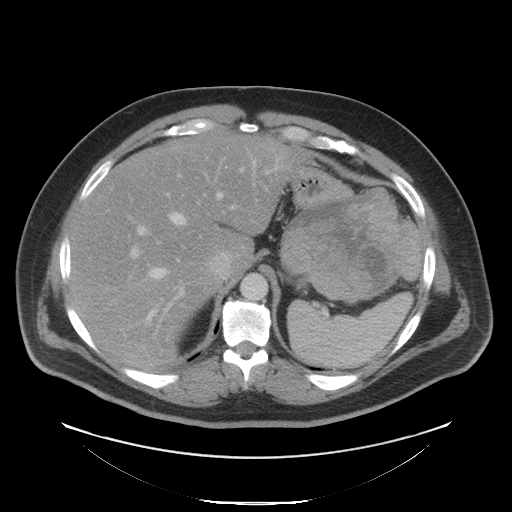
CT.

Pancreatic tumor: (280,188,420,298).
Pancreas: (388,192,401,221), (338,282,392,301).